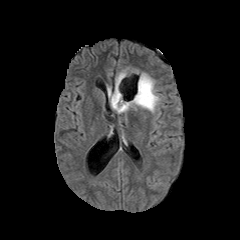
FLAIR MR.
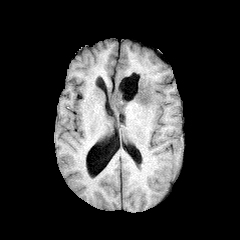
T1-weighted MR image of the same slice.
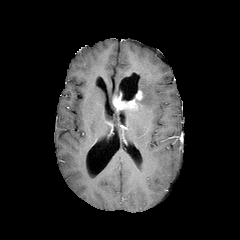
Same slice, post-contrast T1-weighted magnetic resonance.
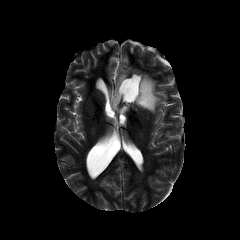
T2-weighted MR image of the same slice.
Head
2 non-enhancing tumor core regions appear at [112, 92, 135, 101], [135, 83, 151, 105]. The enhancing tumor is at [112, 90, 142, 111]. The edema appears at [108, 70, 161, 114].